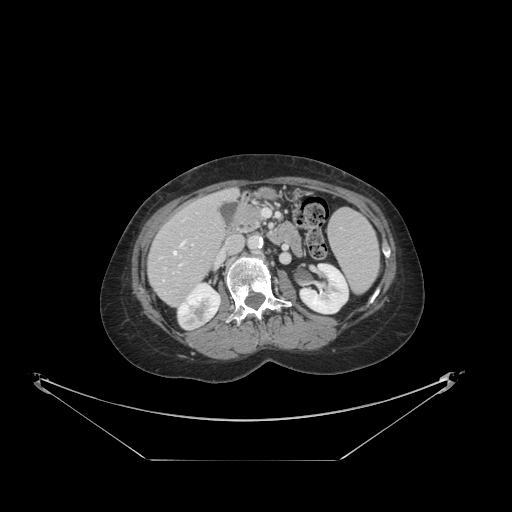
Liver | 512x512 | Computed tomography

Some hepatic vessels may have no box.
* hepatic vessel: left=179, top=264, right=181, bottom=265; left=173, top=250, right=176, bottom=254; left=179, top=241, right=184, bottom=248